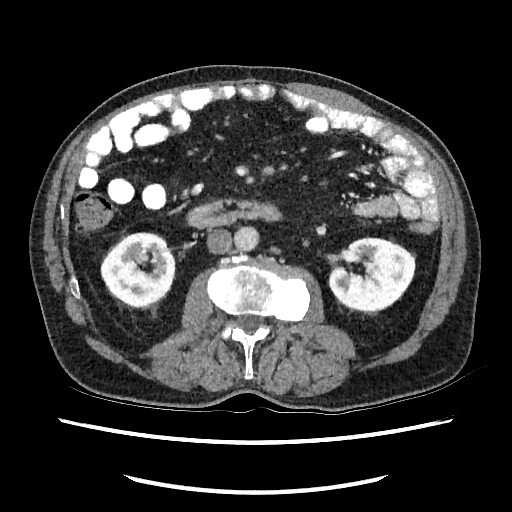 512x512 px, CT slice
Kidney: <bbox>101, 233, 174, 308</bbox>, <bbox>329, 238, 415, 313</bbox>.